Image size 512x512; Slice 82/108; Abdomen; Computed tomography 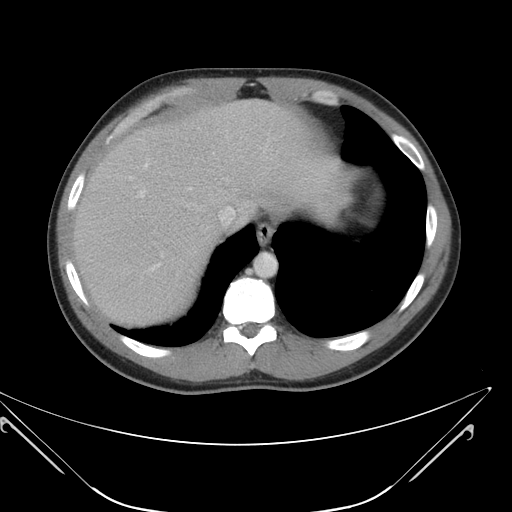
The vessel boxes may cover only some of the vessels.
Hepatic vessel: bbox=[152, 263, 160, 269]; bbox=[188, 187, 191, 189]; bbox=[144, 164, 147, 167]; bbox=[139, 191, 143, 197]; bbox=[219, 206, 234, 225]; bbox=[161, 253, 162, 255].